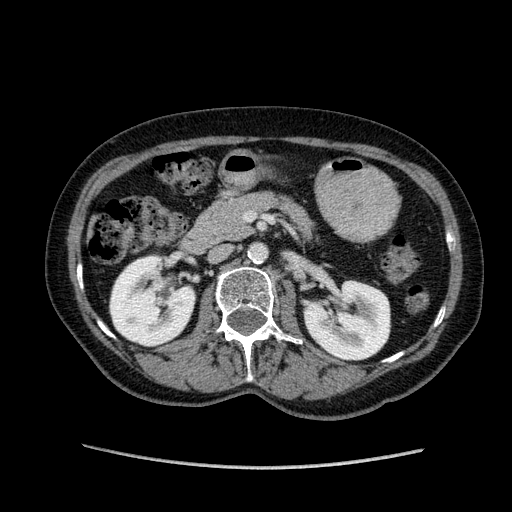 CT slice; Image size 512x512
2 kidney regions are bounded by x1=110 y1=256 x2=194 y2=345, x1=305 y1=276 x2=389 y2=359. The liver is bounded by x1=91 y1=221 x2=96 y2=235.